FLAIR MR image.
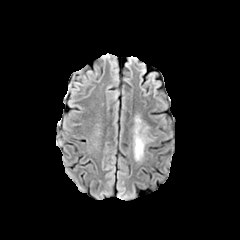
T1-weighted MRI.
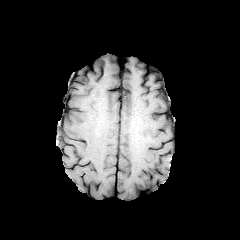
Post-contrast T1-weighted MRI.
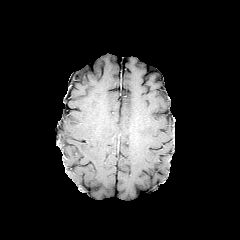
T2-weighted MR.
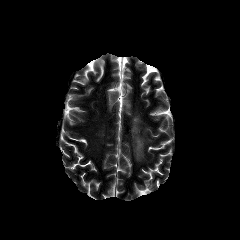
Head.
edema:
  - (left=132, top=118, right=145, bottom=160)